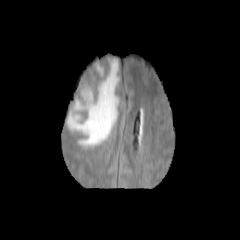
FLAIR magnetic resonance.
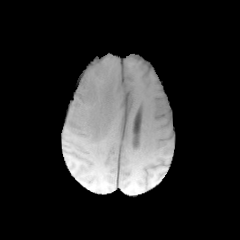
T1-weighted MR image of the same slice.
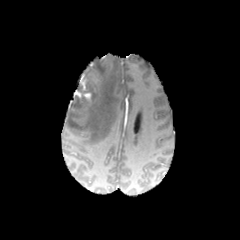
Post-contrast T1-weighted MR image.
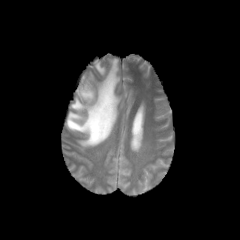
T2-weighted magnetic resonance of the same slice.
Image size 240x240; Brain
2 enhancing tumor regions are bounded by rect(75, 75, 88, 98); rect(84, 92, 91, 101). 2 edema regions appear at rect(95, 60, 106, 75); rect(66, 58, 120, 146). The non-enhancing tumor core is at rect(75, 68, 100, 108).